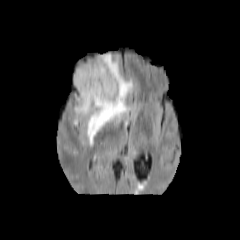
FLAIR magnetic resonance.
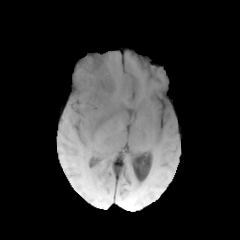
T1-weighted MR of the same slice.
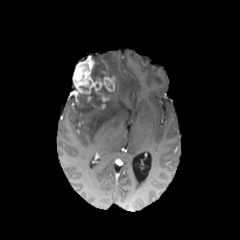
Post-contrast T1-weighted magnetic resonance of the same slice.
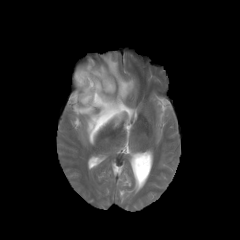
T2-weighted MR.
Annotated regions:
- enhancing tumor: box=[71, 55, 115, 109]
- non-enhancing tumor core: box=[91, 57, 113, 81]; box=[101, 80, 118, 96]; box=[69, 88, 102, 113]
- edema: box=[74, 54, 133, 143]